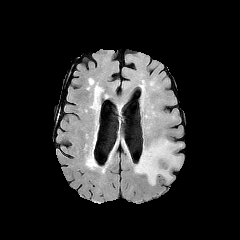
FLAIR magnetic resonance.
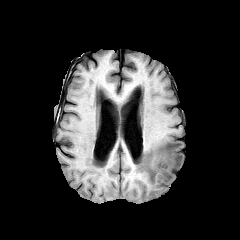
T1-weighted magnetic resonance of the same slice.
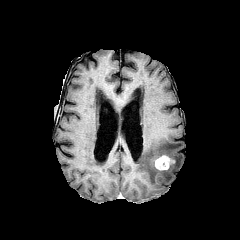
Post-contrast T1-weighted MR of the same slice.
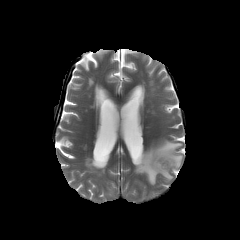
T2-weighted MR of the same slice.
Image size 240x240 | Brain
Segmented structures:
* edema: (134,138,182,185)
* enhancing tumor: (154,154,175,170)